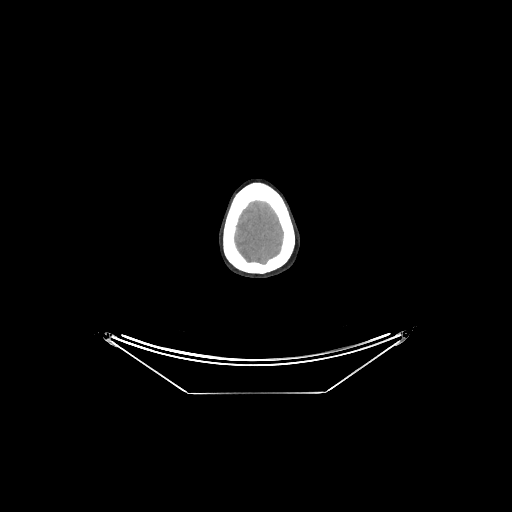 CT slice
{"brain": ["bbox(234, 200, 283, 264)"]}